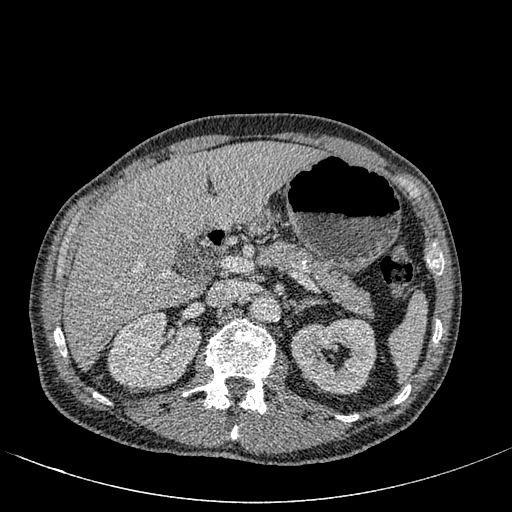

Computed tomography. 512x512 px.
The liver lies within (64, 142, 324, 370). 2 kidney regions appear at (108, 312, 200, 387), (291, 319, 375, 393).